CT; Slice index 189; Liver 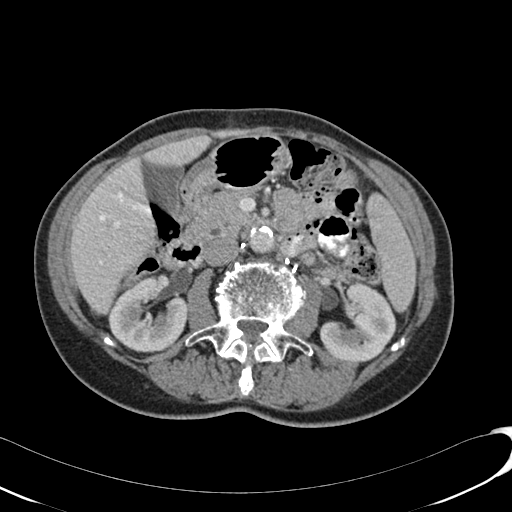 3 liver regions are located at (x1=143, y1=135, x2=210, y2=166), (x1=213, y1=130, x2=250, y2=137), (x1=72, y1=156, x2=154, y2=313). 2 kidney regions appear at (x1=321, y1=284, x2=394, y2=361), (x1=109, y1=278, x2=187, y2=351). The hepatic lesion appears at (x1=146, y1=157, x2=159, y2=164).